Field of view 360x360 mm; Computed tomography; Abdomen
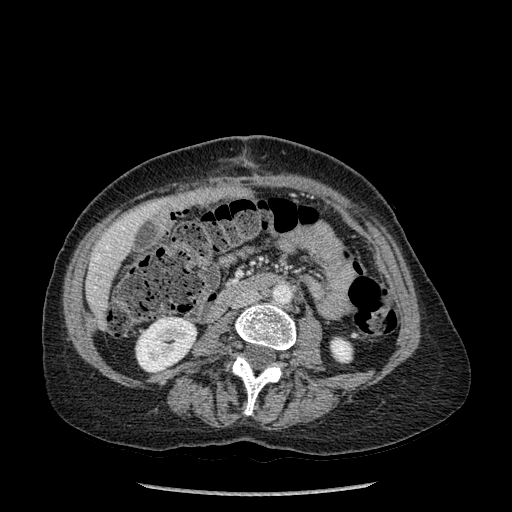 <segmentation>
  <kidney>[331,339,351,361], [136,317,196,371]</kidney>
  <liver>[86,204,161,330]</liver>
  <bone>[231,354,282,415], [235,303,296,350]</bone>
</segmentation>